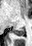

MR image, 32x46
The posterior hippocampus is located at {"x1": 11, "y1": 29, "x2": 24, "y2": 36}.